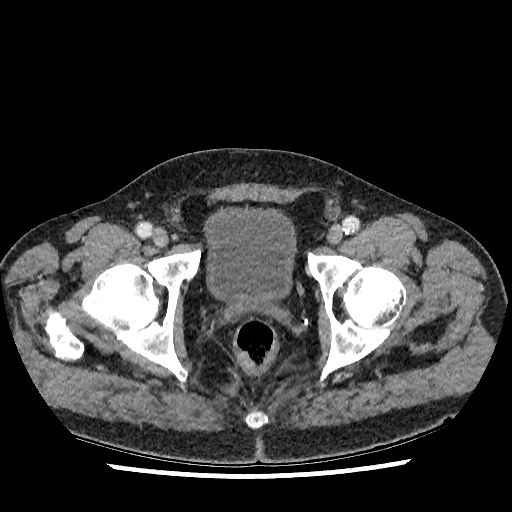

512x512 px. CT image. Pelvis. Urinary bladder: rect(204, 208, 296, 309).